CT image. Image size 512x512.
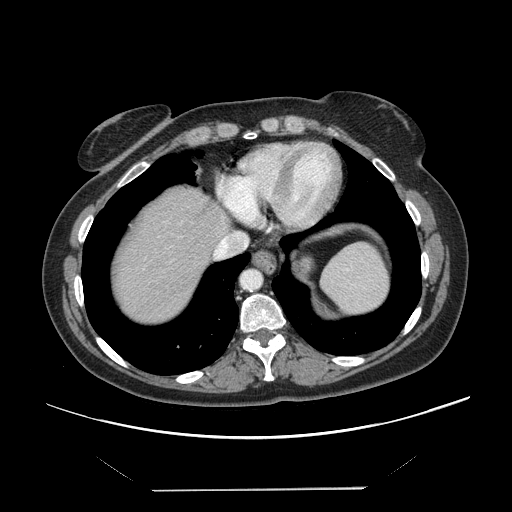 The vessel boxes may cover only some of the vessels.
Hepatic vessel — 214,232,244,257.